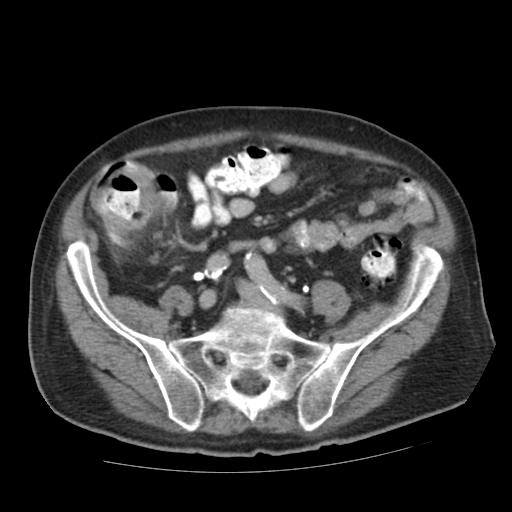 CT scan slice.
{"colon_tumor": ["90:189:102:210", "102:211:142:234", "121:166:157:210"]}